Slice 36/537 | CT 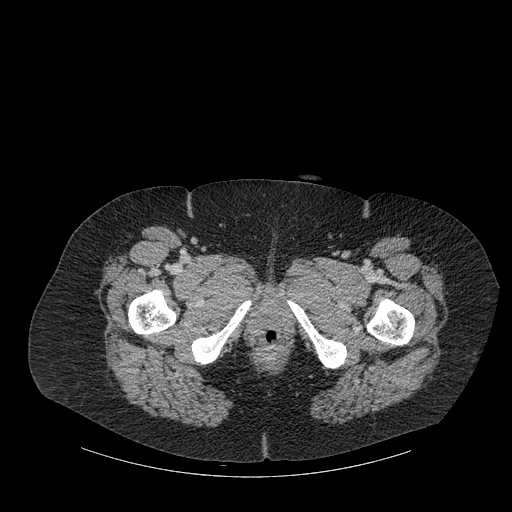 Annotated regions:
* bone: {"x1": 128, "y1": 290, "x2": 175, "y2": 334}, {"x1": 367, "y1": 299, "x2": 414, "y2": 344}, {"x1": 192, "y1": 300, "x2": 250, "y2": 363}, {"x1": 287, "y1": 300, "x2": 346, "y2": 367}